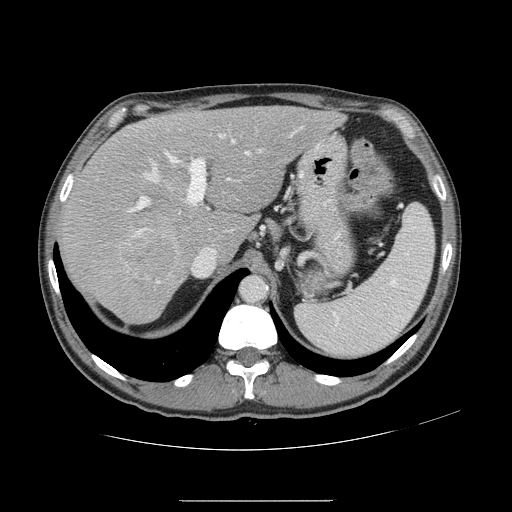
Computed tomography; Abdomen
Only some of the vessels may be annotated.
14 hepatic vessel regions are located at bbox=[142, 160, 159, 181]; bbox=[119, 246, 121, 247]; bbox=[232, 140, 234, 142]; bbox=[219, 134, 224, 137]; bbox=[135, 197, 147, 208]; bbox=[133, 228, 150, 236]; bbox=[246, 151, 249, 155]; bbox=[289, 131, 295, 137]; bbox=[228, 178, 231, 179]; bbox=[300, 127, 303, 128]; bbox=[185, 159, 204, 202]; bbox=[165, 151, 167, 155]; bbox=[259, 149, 262, 151]; bbox=[157, 280, 159, 282]. The liver tumor is at bbox=[126, 236, 175, 276].